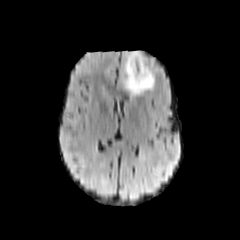
FLAIR MR image.
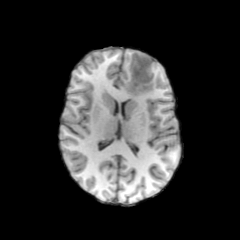
T1-weighted MR image.
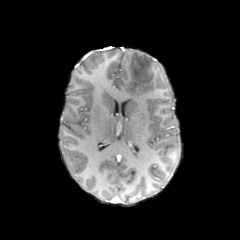
Post-contrast T1-weighted MR image.
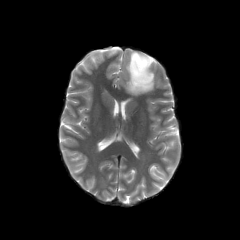
T2-weighted MR image of the same slice.
Head
{"edema": ["[149, 70, 155, 88]", "[123, 49, 150, 95]"], "non-enhancing_tumor_core": ["[129, 53, 152, 91]"]}